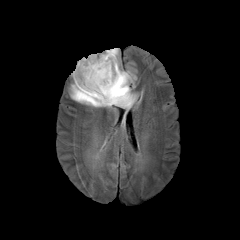
FLAIR MR image.
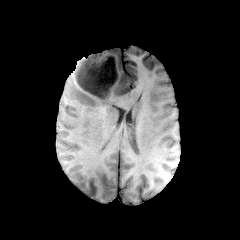
Same slice, T1-weighted MRI.
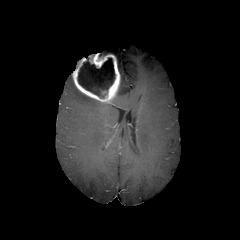
Post-contrast T1-weighted MR of the same slice.
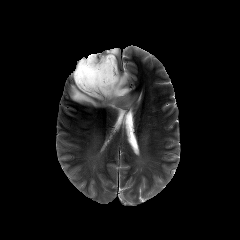
T2-weighted MRI of the same slice.
Brain
edema: (70, 48, 138, 112) | enhancing tumor: (72, 53, 120, 104) | non-enhancing tumor core: (99, 52, 115, 57), (77, 57, 115, 98)